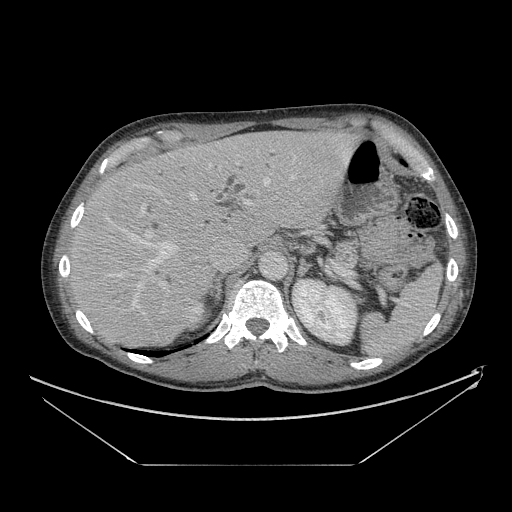

512x512; CT scan slice

Pancreas: bounding box 335:239:359:267.